CT scan slice

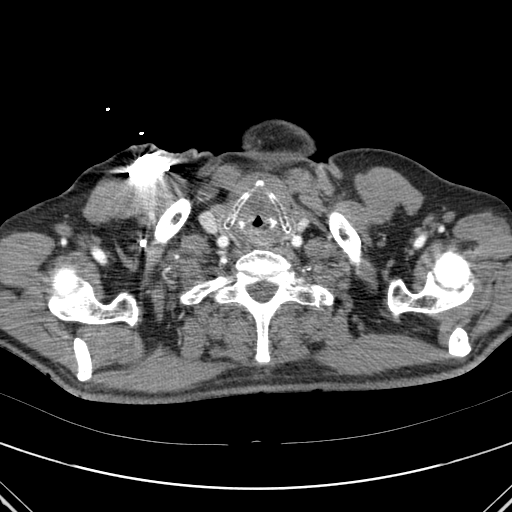 <segmentation>
  <bone>[x1=329, y1=212, x2=360, y2=266], [x1=154, y1=198, x2=190, y2=243], [x1=180, y1=250, x2=333, y2=362], [x1=415, y1=235, x2=425, y2=247], [x1=73, y1=338, x2=91, y2=380], [x1=388, y1=250, x2=474, y2=315], [x1=448, y1=327, x2=470, y2=356], [x1=48, y1=266, x2=138, y2=326]</bone>
</segmentation>